CT; Slice 17 of 43; 512x512 px 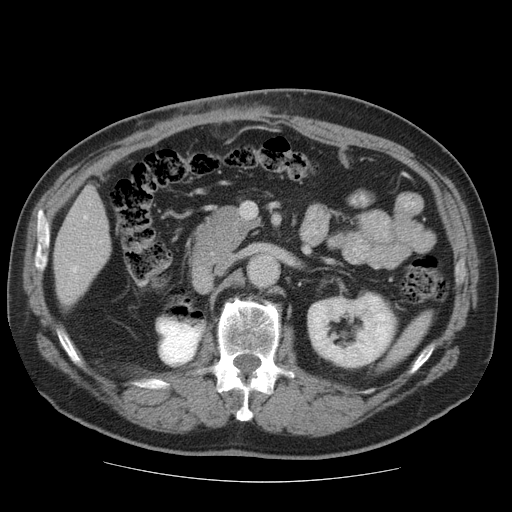 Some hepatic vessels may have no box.
hepatic vessel: [69,266,78,279], [84,215,86,218], [92,242,93,244]